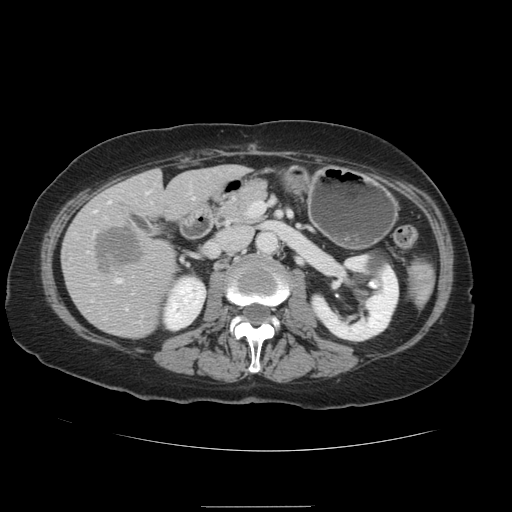

CT slice | Abdomen
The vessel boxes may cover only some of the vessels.
liver tumor: [96,226,143,271] | hepatic vessel: [115,279,119,283], [93,210,95,212], [146,192,149,193], [108,201,109,203]